240x240 | Image width 240 mm | Slice 76 of 155
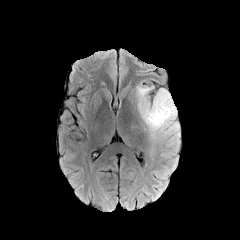
FLAIR MRI.
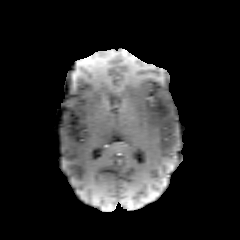
T1-weighted MRI.
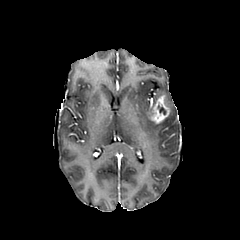
Post-contrast T1-weighted magnetic resonance of the same slice.
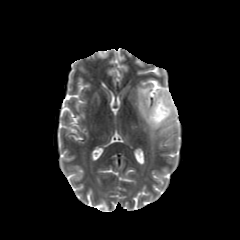
T2-weighted MR of the same slice.
{
  "enhancing_tumor": [
    "x1=147 y1=95 x2=170 y2=124"
  ],
  "edema": [
    "x1=135 y1=82 x2=180 y2=158"
  ]
}